Slice index 199 | Field of view 360x360 mm | CT slice

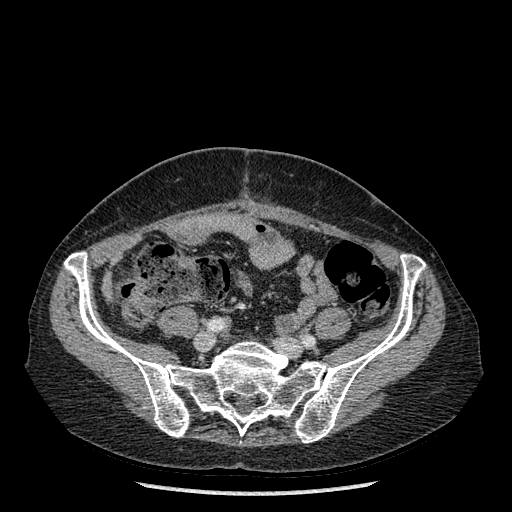

bone:
  - [64, 252, 425, 442]